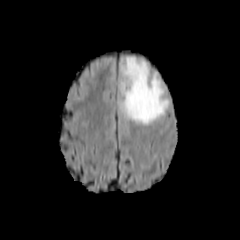
FLAIR MR image.
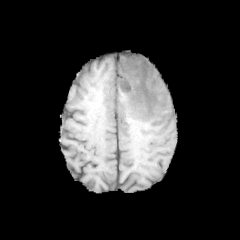
T1-weighted MRI of the same slice.
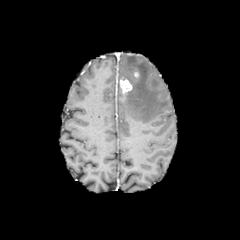
Post-contrast T1-weighted MR image of the same slice.
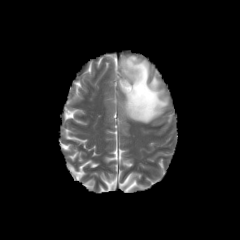
T2-weighted MR image of the same slice.
Head
Findings:
• enhancing tumor: box(120, 78, 132, 93)
• edema: box(120, 56, 169, 124)
• non-enhancing tumor core: box(123, 65, 137, 75)